Slice index 63.
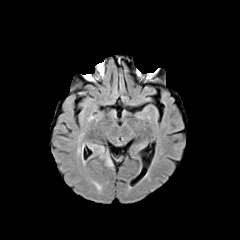
FLAIR MR.
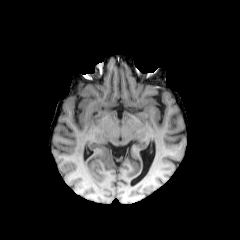
T1-weighted magnetic resonance.
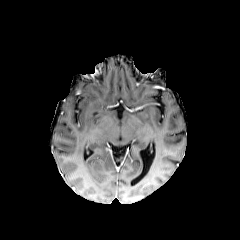
Post-contrast T1-weighted MRI.
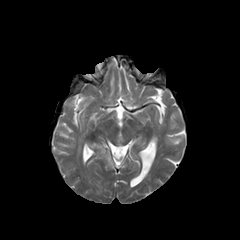
T2-weighted MR of the same slice.
edema: region(89, 144, 113, 166)